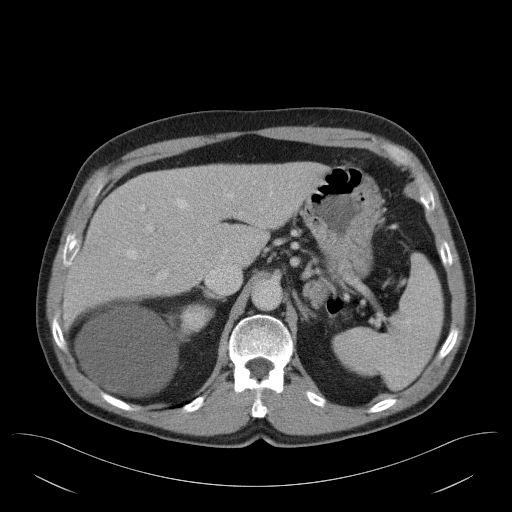
Computed tomography, 512x512 px

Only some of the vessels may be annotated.
6 hepatic vessel regions are bounded by (x1=226, y1=193, x2=232, y2=198), (x1=146, y1=226, x2=152, y2=230), (x1=157, y1=272, x2=166, y2=278), (x1=127, y1=251, x2=135, y2=257), (x1=140, y1=204, x2=144, y2=210), (x1=177, y1=199, x2=186, y2=207).